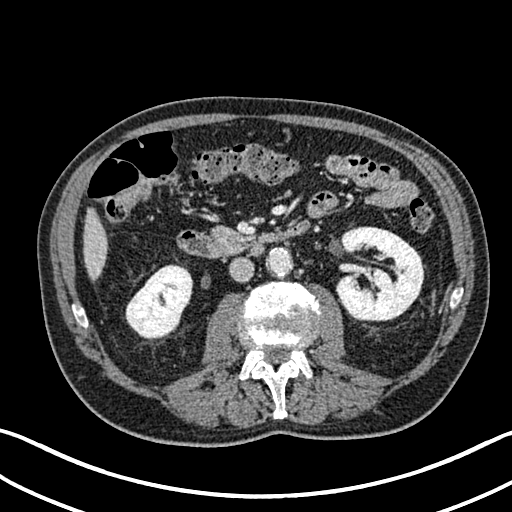

512x512 px. CT. liver:
  - 84, 209, 106, 281
kidney:
  - 337, 227, 423, 320
  - 126, 266, 191, 337